CT slice. 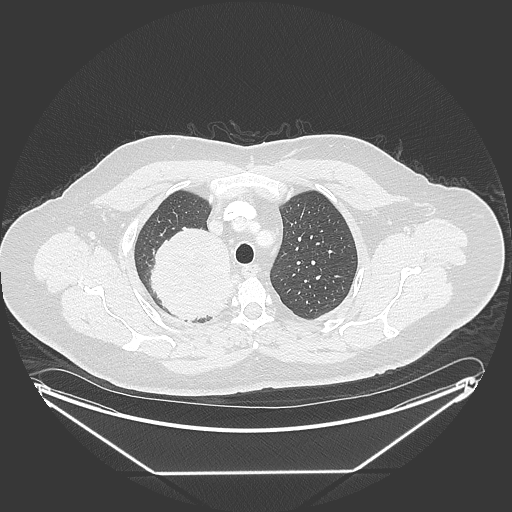
The lung tumor lies within bbox(146, 225, 232, 323).